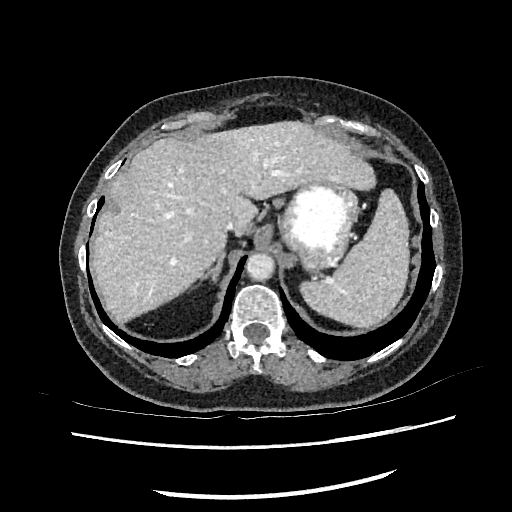 Liver | CT image | 512x512

The liver is at [x1=92, y1=123, x2=375, y2=321].